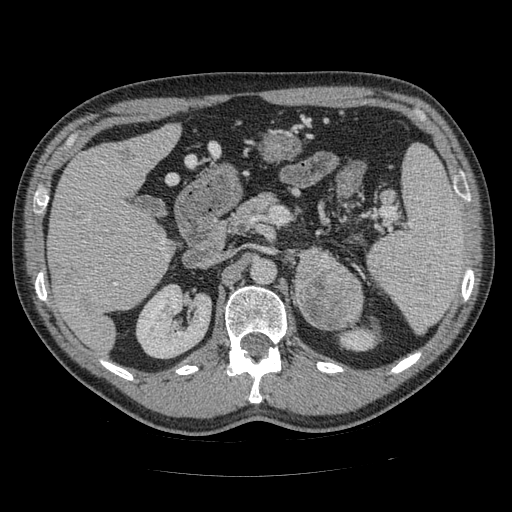

Image size 512x512; CT scan slice
The pancreatic tumor appears at bbox=[297, 249, 362, 328]. The pancreas lies within bbox=[237, 194, 274, 223].